Slice 97/139 | CT image

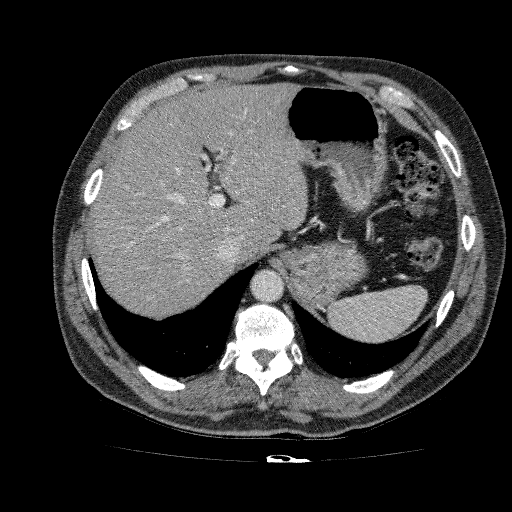 Liver: bounding box <box>89,83,307,318</box>.